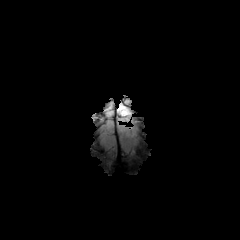
FLAIR MRI.
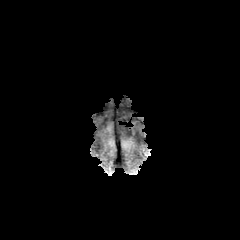
Same slice, T1-weighted MR image.
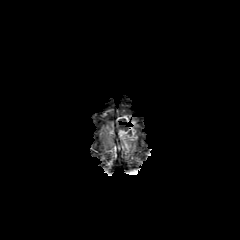
Same slice, post-contrast T1-weighted magnetic resonance.
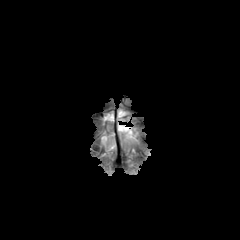
T2-weighted MR.
Head
{
  "enhancing_tumor": [
    "bbox=[125, 128, 137, 138]"
  ]
}